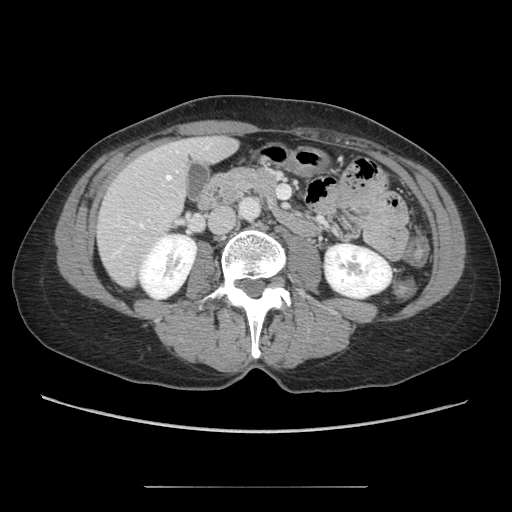

CT slice
pancreas:
  - x1=220 y1=166 x2=278 y2=211